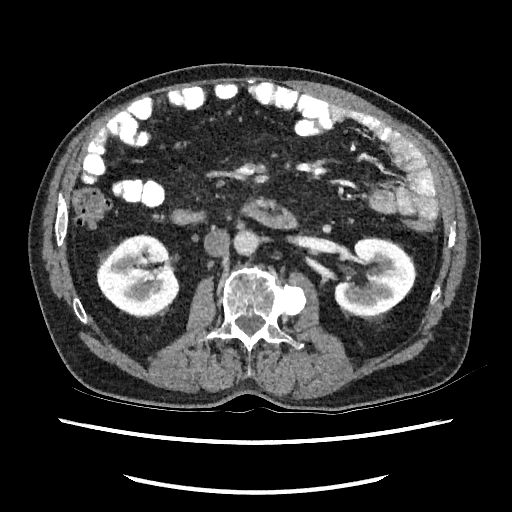 512x512, Abdomen, Computed tomography

2 kidney regions appear at <box>335,238,415,317</box>, <box>97,235,178,316</box>.